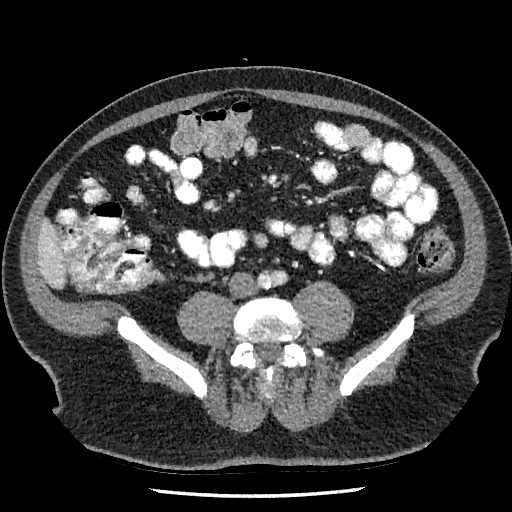

CT
{"liver": ["bbox=[38, 218, 65, 288]"]}